FLAIR magnetic resonance.
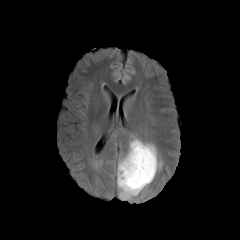
T1-weighted MRI.
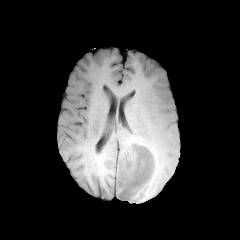
Post-contrast T1-weighted MRI.
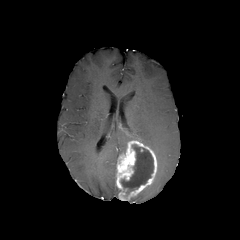
T2-weighted magnetic resonance.
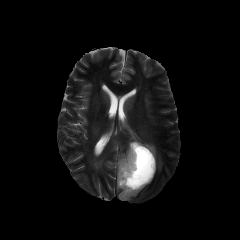
240x240
<segmentation>
  <enhancing_tumor>116:140:156:200</enhancing_tumor>
  <edema>129:133:163:170</edema>
  <non-enhancing_tumor_core>121:145:153:188</non-enhancing_tumor_core>
</segmentation>